Slice 154/165. Image width 364 mm. CT image. Liver.
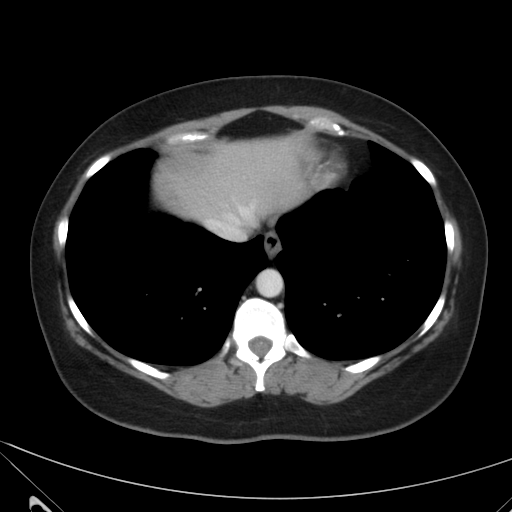
{
  "liver": [
    "159 136 306 232"
  ]
}